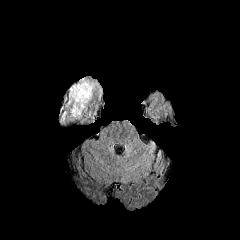
FLAIR MR image.
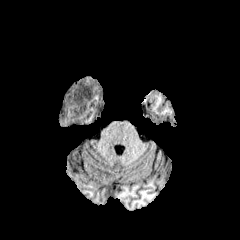
T1-weighted MR image of the same slice.
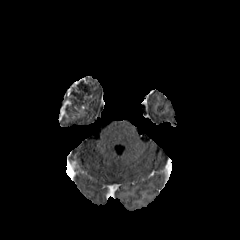
Post-contrast T1-weighted MRI.
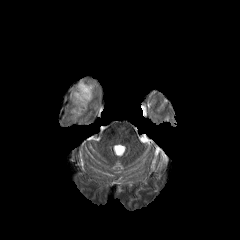
T2-weighted MRI of the same slice.
Brain | Image size 240x240
The non-enhancing tumor core is bounded by [x1=59, y1=76, x2=102, y2=126]. The enhancing tumor is located at [x1=58, y1=99, x2=70, y2=121].